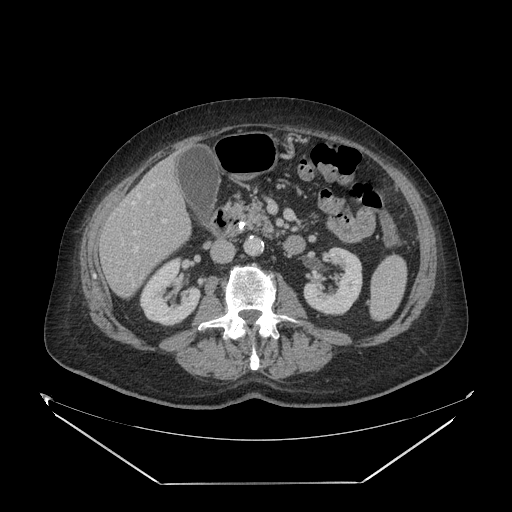 CT image; Image size 512x512

<segmentation>
  <pancreas>244, 200, 275, 236</pancreas>
</segmentation>